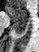 MR
anterior_hippocampus:
  - x1=6, y1=7, x2=27, y2=21
posterior_hippocampus:
  - x1=13, y1=22, x2=26, y2=34